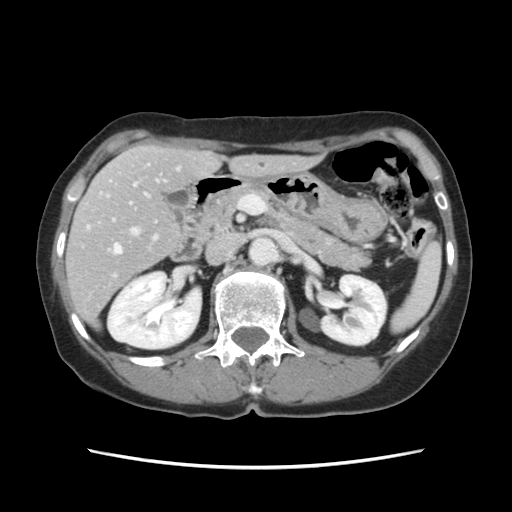
CT scan slice
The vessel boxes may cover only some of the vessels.
<segmentation>
  <hepatic_vessel>x1=133 y1=184 x2=136 y2=186, x1=114 y1=245 x2=121 y2=253, x1=106 y1=195 x2=108 y2=196, x1=177 y1=168 x2=178 y2=169, x1=145 y1=193 x2=147 y2=195, x1=131 y1=228 x2=138 y2=234, x1=154 y1=236 x2=156 y2=238</hepatic_vessel>
</segmentation>